240x240 px | Slice index 89
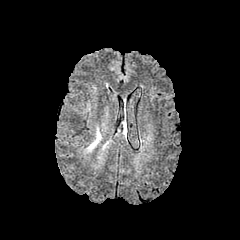
FLAIR MR.
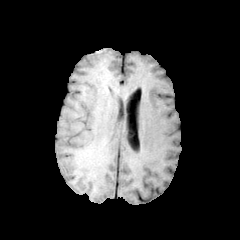
T1-weighted magnetic resonance.
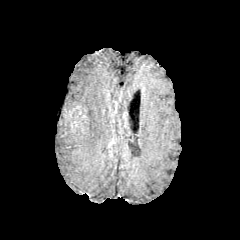
Same slice, post-contrast T1-weighted MR image.
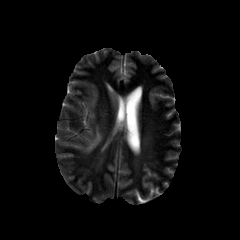
T2-weighted MRI.
Edema at <box>83,125,103,152</box>.